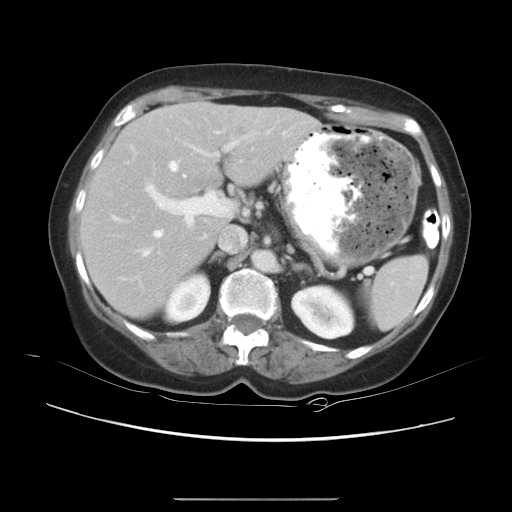 CT slice, Liver
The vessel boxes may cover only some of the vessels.
Segmented structures:
• liver tumor: region(126, 288, 143, 303); region(235, 125, 245, 134)
• hepatic vessel: region(111, 216, 124, 221); region(215, 129, 224, 134); region(145, 182, 173, 207); region(186, 222, 189, 226); region(224, 131, 255, 150); region(119, 276, 141, 286); region(153, 230, 163, 237); region(168, 160, 179, 171); region(139, 248, 151, 256); region(183, 175, 185, 177); region(282, 128, 291, 137); region(266, 128, 273, 134); region(202, 235, 206, 238); region(183, 143, 217, 156); region(158, 251, 159, 253)